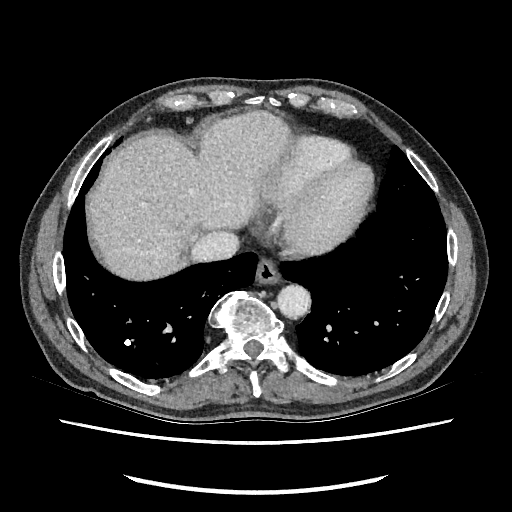

CT, 512x512
Segmented structures:
- liver: l=91, t=113, r=288, b=278